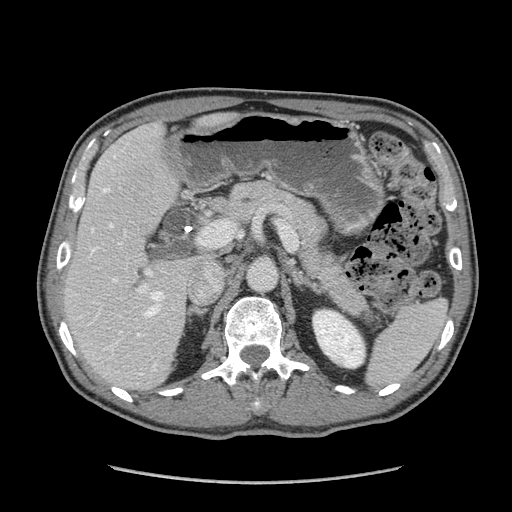 Computed tomography | Image size 512x512

pancreas:
  - box(201, 180, 374, 320)